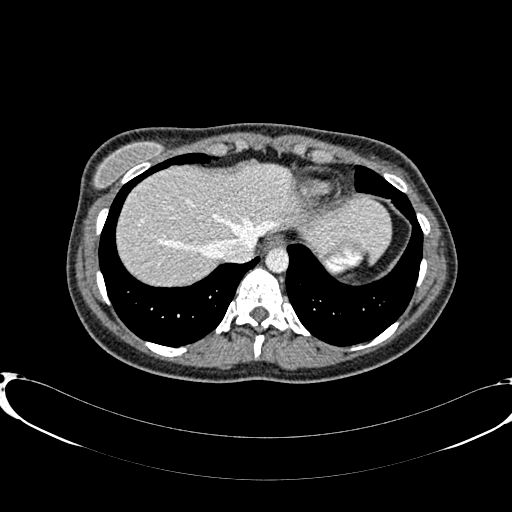
CT scan slice; 512x512 px

2 liver regions are located at 117,164,299,284; 299,198,391,263.